Slice index 29 | Computed tomography 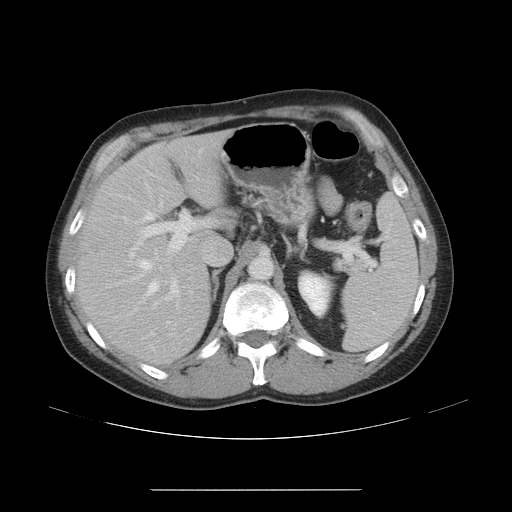

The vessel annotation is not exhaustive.
hepatic_vessel:
  - (left=149, top=281, right=158, bottom=293)
  - (left=143, top=298, right=145, bottom=301)
  - (left=187, top=238, right=196, bottom=240)
  - (left=144, top=209, right=155, bottom=220)
  - (left=143, top=224, right=160, bottom=236)
  - (left=131, top=274, right=141, bottom=282)
  - (left=167, top=321, right=169, bottom=322)
  - (left=165, top=279, right=178, bottom=298)
  - (left=159, top=201, right=162, bottom=209)
  - (left=140, top=260, right=151, bottom=269)
  - (left=150, top=332, right=154, bottom=335)